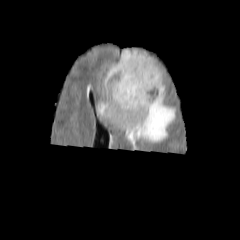
FLAIR MR.
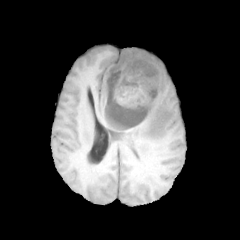
Same slice, T1-weighted MR.
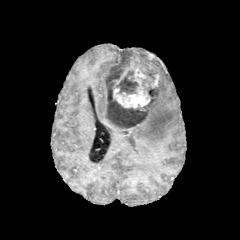
Post-contrast T1-weighted MR image.
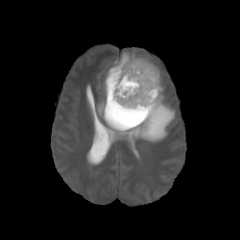
T2-weighted MRI of the same slice.
<segmentation>
  <edema>(left=112, top=58, right=129, bottom=66), (left=139, top=52, right=159, bottom=75), (left=99, top=86, right=175, bottom=151)</edema>
  <non-enhancing_tumor_core>(left=104, top=50, right=161, bottom=128)</non-enhancing_tumor_core>
  <enhancing_tumor>(left=113, top=62, right=152, bottom=107), (left=151, top=74, right=159, bottom=87)</enhancing_tumor>
</segmentation>